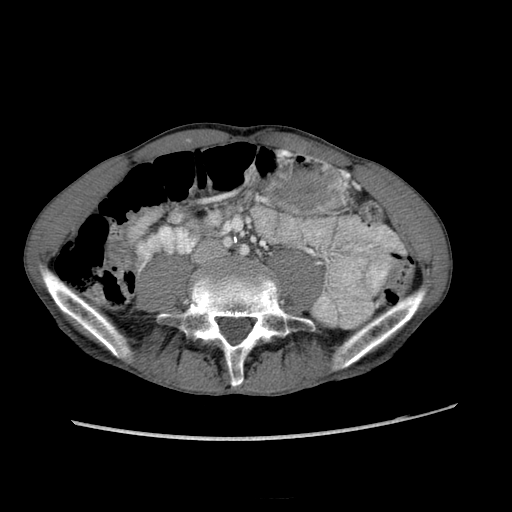 Computed tomography

liver:
  - 130, 214, 151, 239